CT scan slice. 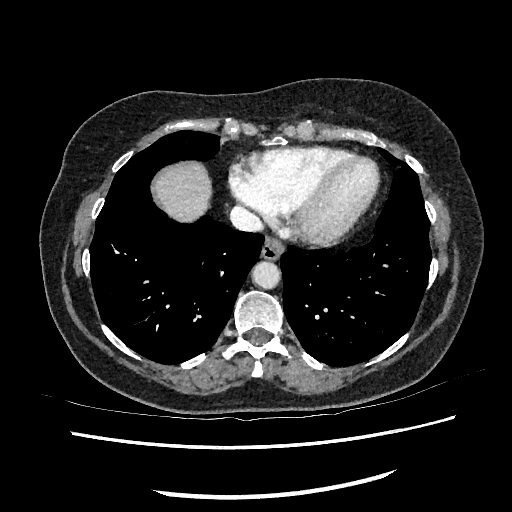
The liver appears at (155, 163, 210, 221).